CT; Liver; 512x512

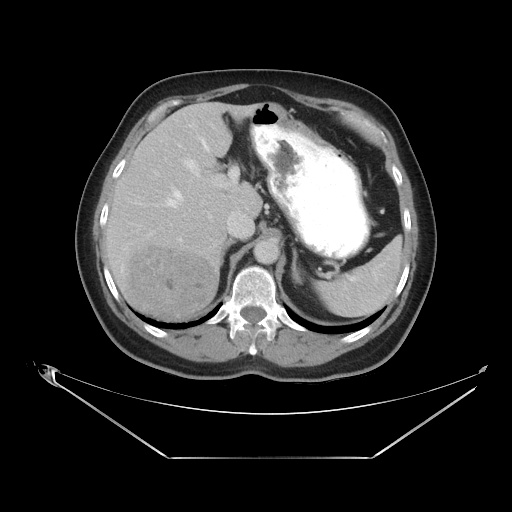
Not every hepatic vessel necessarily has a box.
<segmentation>
  <liver_tumor>l=125, t=240, r=218, b=320</liver_tumor>
  <hepatic_vessel>l=184, t=159, r=196, b=174; l=167, t=191, r=181, b=206</hepatic_vessel>
</segmentation>